Brain | 240x240 | Slice 112/155
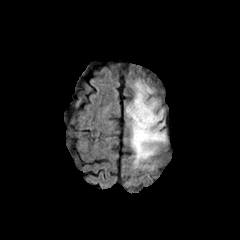
FLAIR MRI.
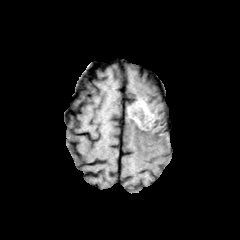
Same slice, T1-weighted MRI.
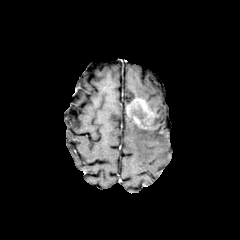
Post-contrast T1-weighted MRI.
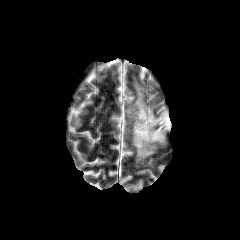
T2-weighted MR.
non-enhancing tumor core: [130, 104, 163, 133] | edema: [127, 116, 166, 168], [131, 81, 164, 118] | enhancing tumor: [127, 98, 154, 117]